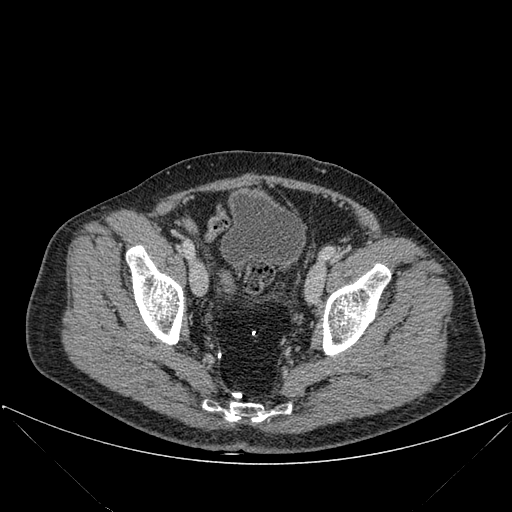

CT scan slice

Bone at box(126, 245, 183, 344); box(323, 264, 390, 355); box(203, 402, 291, 424).